Slice 35 of 81 | CT image 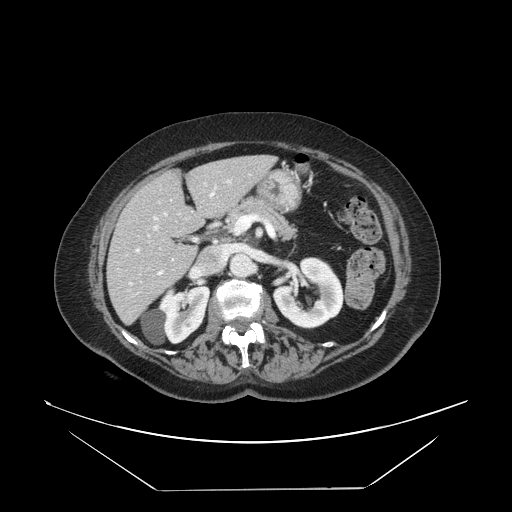
{
  "pancreas": [
    "203, 195, 298, 249"
  ]
}